FLAIR MR.
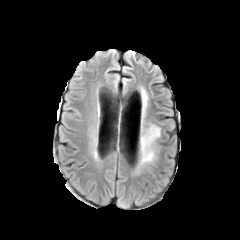
T1-weighted MR.
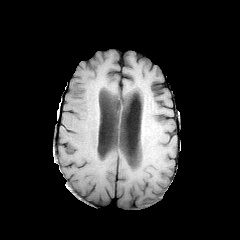
Post-contrast T1-weighted MR.
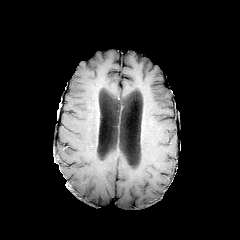
T2-weighted MR image.
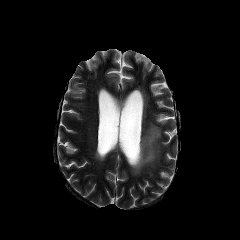
{
  "edema": [
    "139,124,160,167"
  ]
}